Slice 95/155
FLAIR MR image.
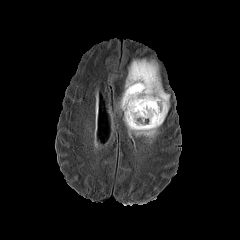
T1-weighted MRI.
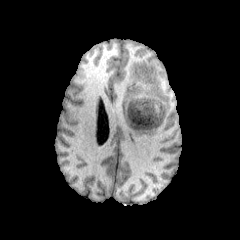
Post-contrast T1-weighted MR.
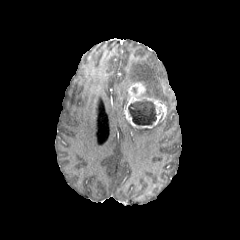
T2-weighted MR.
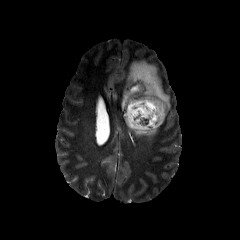
The non-enhancing tumor core lies within x1=128, y1=100, x2=156, y2=126. 2 edema regions appear at x1=121, y1=59, x2=170, y2=113; x1=124, y1=115, x2=162, y2=143. The enhancing tumor is bounded by x1=123, y1=83, x2=166, y2=128.